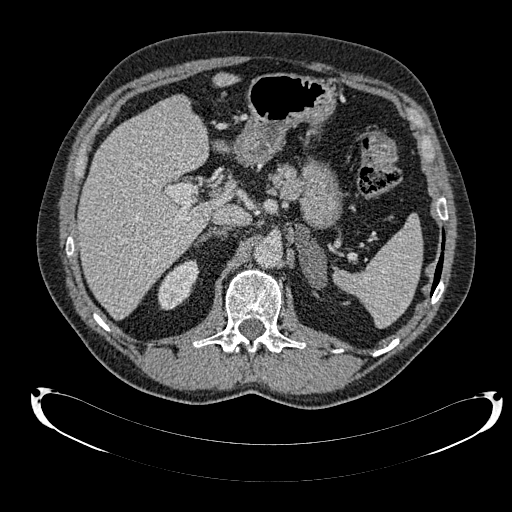

512x512 px. CT image. <segmentation>
  <liver>[x1=78, y1=96, x2=230, y2=317], [x1=214, y1=74, x2=237, y2=86]</liver>
  <kidney>[x1=158, y1=261, x2=197, y2=309]</kidney>
</segmentation>